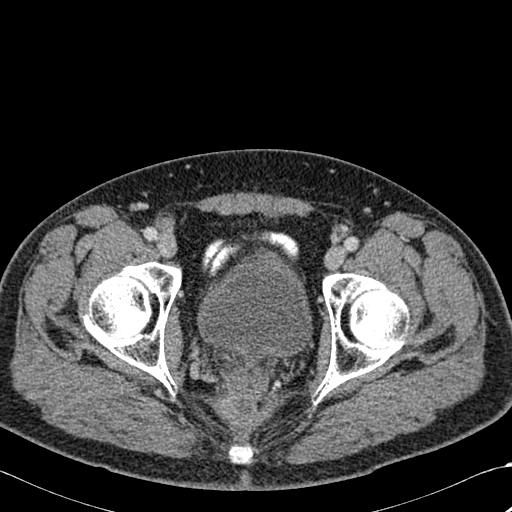 CT scan slice
Bone — rect(230, 447, 252, 462); rect(84, 262, 181, 390); rect(318, 273, 407, 396).